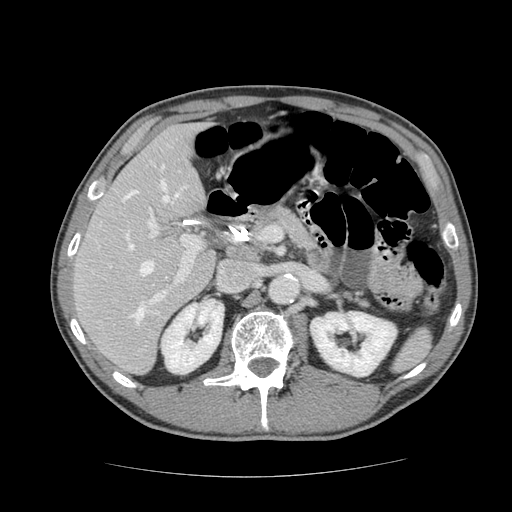 CT slice
The pancreas appears at [251,205,319,258].